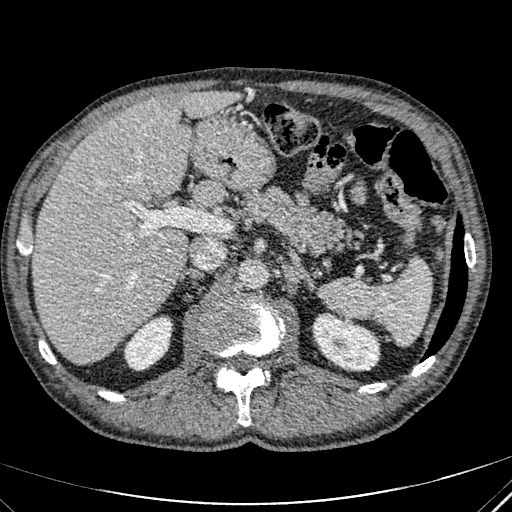 CT scan slice | Abdomen
2 kidney regions appear at (left=314, top=315, right=378, bottom=369), (left=125, top=318, right=170, bottom=369). The liver lesion lies within (left=157, top=95, right=179, bottom=107). 2 liver regions appear at (left=33, top=91, right=242, bottom=362), (left=194, top=182, right=222, bottom=204).